Slice index 52; Head
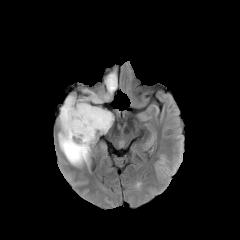
FLAIR MR image.
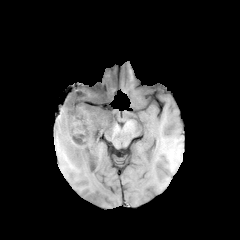
T1-weighted MR image of the same slice.
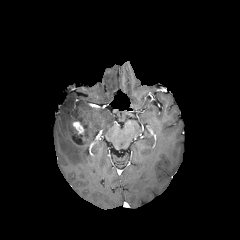
Post-contrast T1-weighted magnetic resonance.
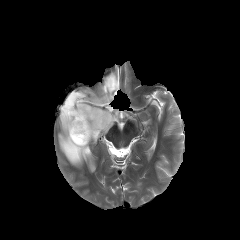
T2-weighted MR of the same slice.
3 edema regions appear at rect(58, 94, 94, 165); rect(88, 110, 114, 133); rect(78, 73, 117, 105). The non-enhancing tumor core appears at rect(71, 101, 103, 145). The enhancing tumor is located at rect(72, 121, 83, 133).